Computed tomography. Slice 52 of 82. Field of view 360x360 mm.
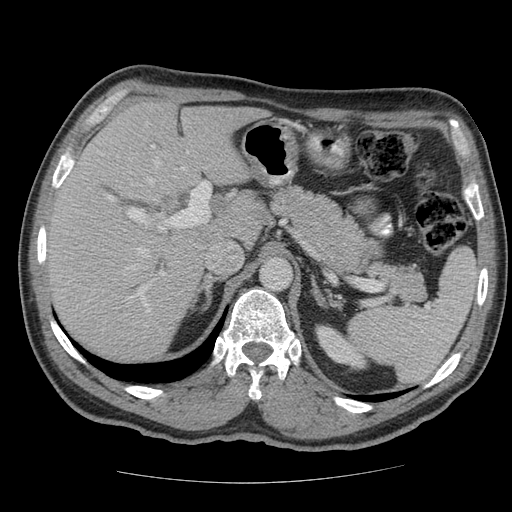

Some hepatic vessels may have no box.
Hepatic vessel = (127,298,129,299), (132,265,138,267), (158,271,164,275), (129,210,135,218), (106,196,111,199), (134,282,151,306), (151,145,153,148), (138,247,149,257), (182,168,184,170), (157,228,163,232).